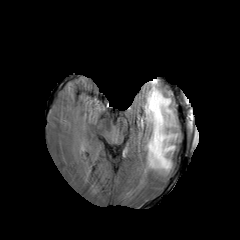
FLAIR MR.
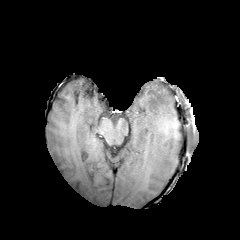
Same slice, T1-weighted MRI.
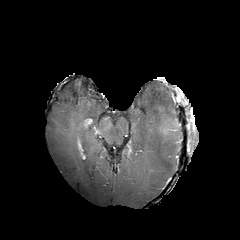
Post-contrast T1-weighted MRI of the same slice.
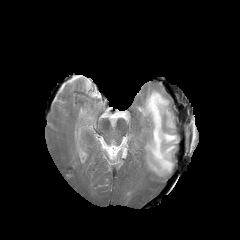
T2-weighted magnetic resonance.
Head | 240x240 px
edema: left=137, top=82, right=179, bottom=176